Image size 240x240. Head. Field of view 240 mm wide, 1.00 mm slice spacing.
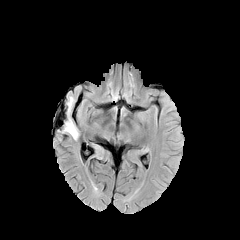
FLAIR magnetic resonance.
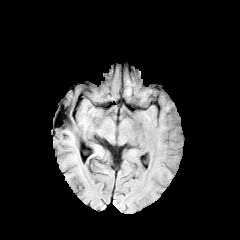
T1-weighted magnetic resonance of the same slice.
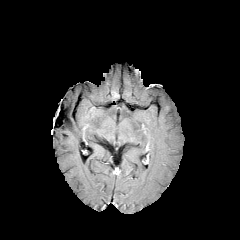
Post-contrast T1-weighted magnetic resonance.
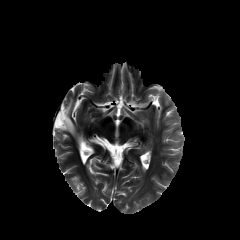
Same slice, T2-weighted MR.
Edema at (x1=63, y1=97, x2=79, y2=139).